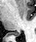
36x42. Medial temporal lobe. MR image. <segmentation>
  <posterior_hippocampus>9,32,20,36</posterior_hippocampus>
</segmentation>